Field of view 378 mm wide, 2.50 mm slice spacing; CT; Abdomen; Slice 40/57 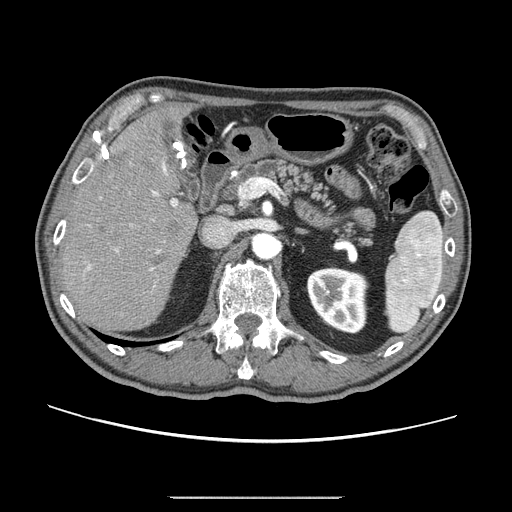

2 pancreas regions are located at (238,159,332,213), (337,225,371,244).